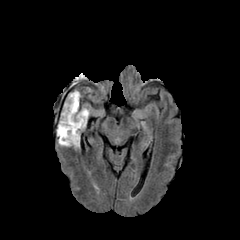
FLAIR MR image.
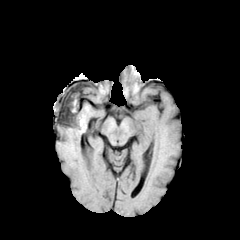
T1-weighted MRI of the same slice.
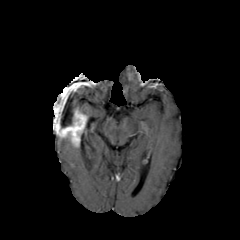
Same slice, post-contrast T1-weighted MRI.
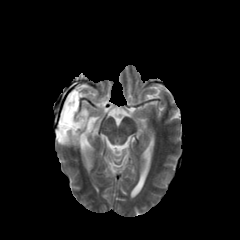
T2-weighted MR image.
<segmentation>
  <enhancing_tumor>[56,108,86,133], [61,82,87,113]</enhancing_tumor>
  <non-enhancing_tumor_core>[73,76,91,87], [55,86,87,127]</non-enhancing_tumor_core>
  <edema>[78,86,91,116], [58,124,84,145]</edema>
</segmentation>